Slice index 77.
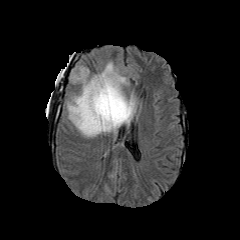
FLAIR MR image.
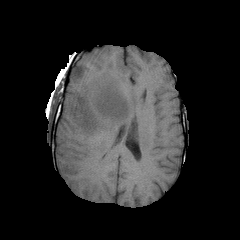
T1-weighted MRI of the same slice.
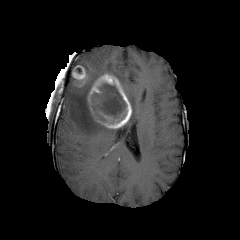
Post-contrast T1-weighted MRI of the same slice.
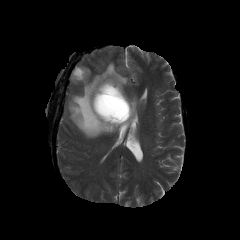
T2-weighted MRI.
{"enhancing_tumor": ["[72, 65, 87, 86]", "[87, 73, 132, 128]"], "non-enhancing_tumor_core": ["[95, 83, 126, 119]"], "edema": ["[126, 92, 138, 126]", "[67, 61, 129, 137]"]}